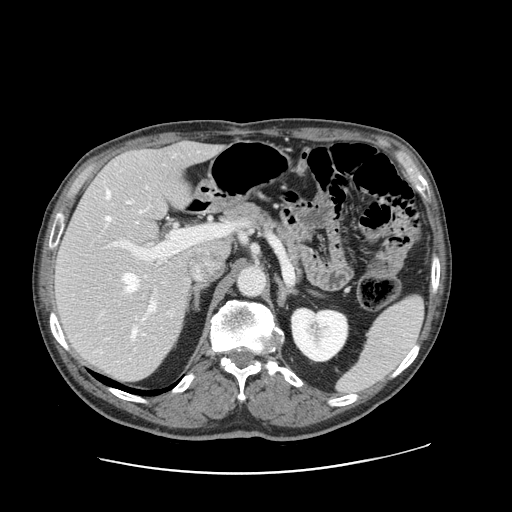
CT; Image size 512x512
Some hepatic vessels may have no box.
Hepatic vessel = box(106, 216, 110, 220); box(123, 273, 137, 291); box(106, 189, 110, 198); box(132, 329, 136, 337); box(148, 301, 155, 312); box(113, 242, 142, 254); box(147, 248, 157, 258); box(139, 210, 143, 212); box(126, 201, 130, 203).